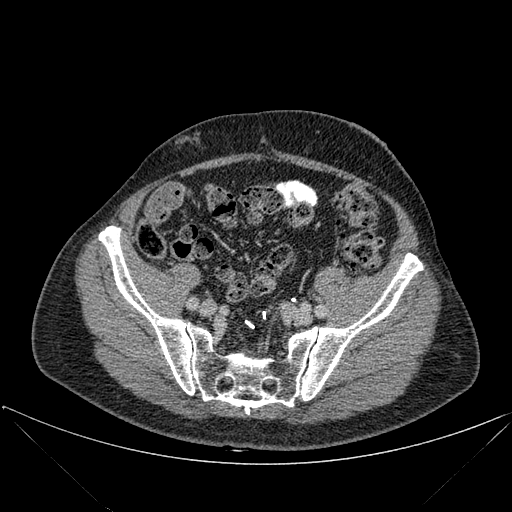

Image size 512x512; CT
bone: <bbox>99, 226, 422, 414</bbox>